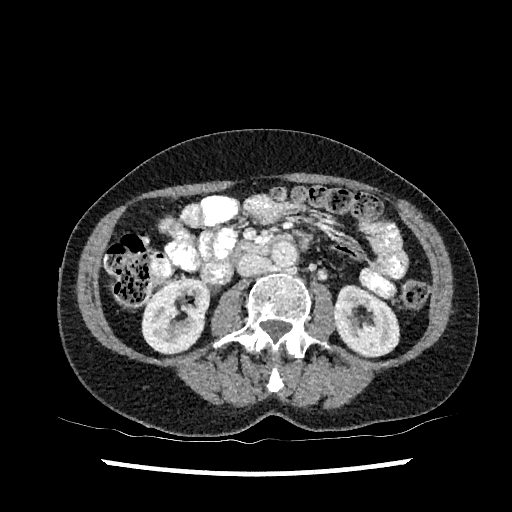 CT scan slice; Abdomen

kidney: 334,286,398,355; 142,279,209,353